Medial temporal lobe. Slice 9/38. MRI.

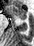

anterior hippocampus: box(7, 5, 26, 19)